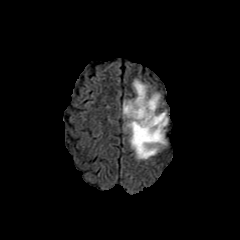
FLAIR MR.
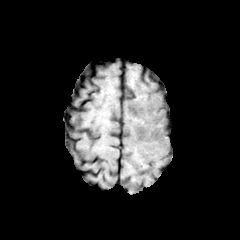
T1-weighted MR image.
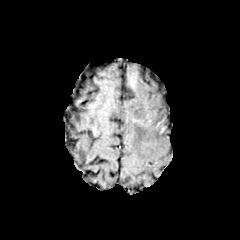
Post-contrast T1-weighted MR image of the same slice.
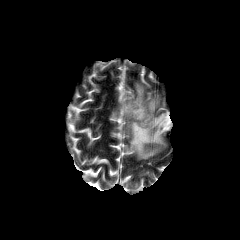
Same slice, T2-weighted MR image.
Image size 240x240
Edema: bounding box (122,80,169,159).
Non-enhancing tumor core: bounding box (141,114,151,125), (156,117,167,132).